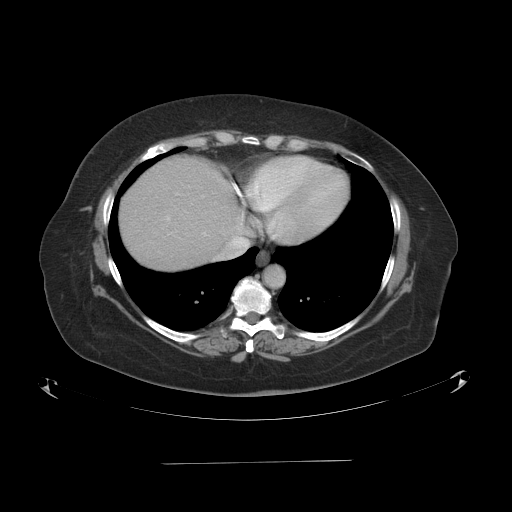

Image size 512x512, CT image
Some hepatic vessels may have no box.
The hepatic vessel appears at (left=216, top=237, right=247, bottom=258).